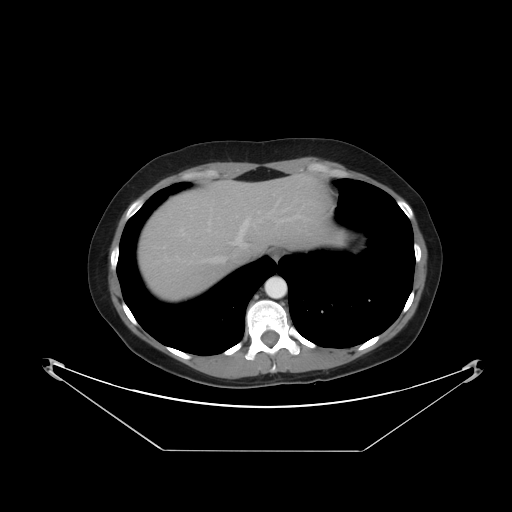
512x512 px; Abdomen; CT scan slice
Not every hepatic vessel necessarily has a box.
hepatic vessel: (left=286, top=215, right=299, bottom=220), (left=206, top=256, right=224, bottom=262), (left=208, top=230, right=209, bottom=231), (left=245, top=219, right=249, bottom=226), (left=252, top=224, right=254, bottom=225), (left=230, top=227, right=246, bottom=246), (left=180, top=230, right=183, bottom=234)